FLAIR MR image.
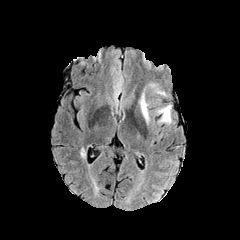
T1-weighted MR.
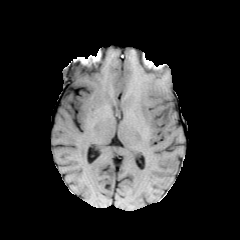
Post-contrast T1-weighted MR.
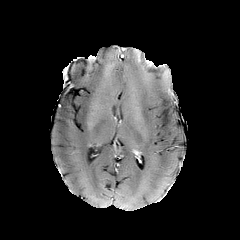
T2-weighted MR image.
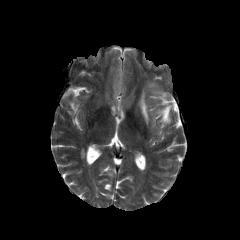
Brain.
<segmentation>
  <edema>region(139, 93, 149, 122); region(157, 104, 171, 123)</edema>
</segmentation>